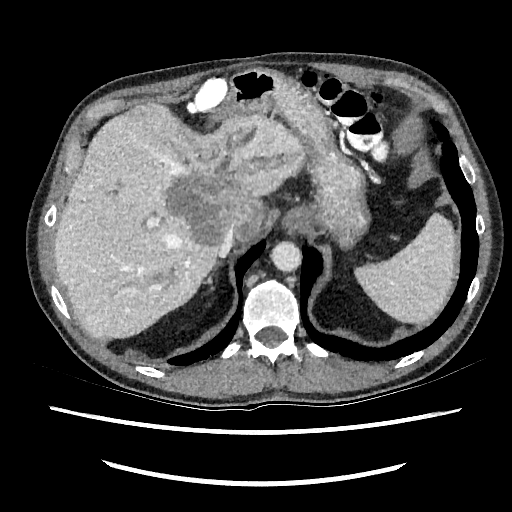 CT image
{
  "hepatic_lesion": [
    "l=164, t=175, r=261, b=245"
  ],
  "liver": [
    "l=53, t=101, r=304, b=339"
  ]
}